512x512 px. Image width 409 mm. CT image.
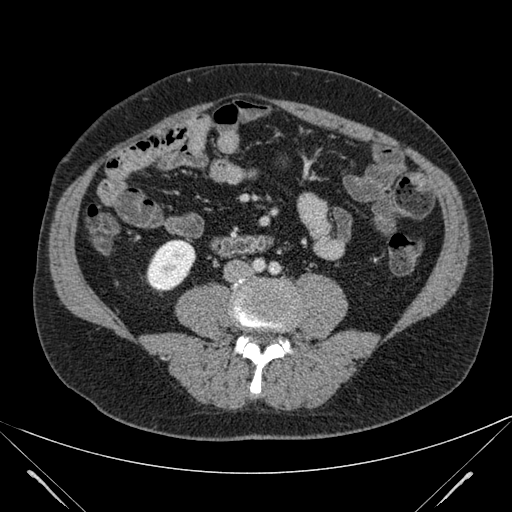

{"kidney": ["<box>148,240,194,289</box>"]}